FLAIR MR.
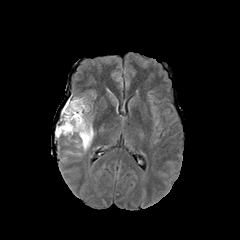
T1-weighted magnetic resonance.
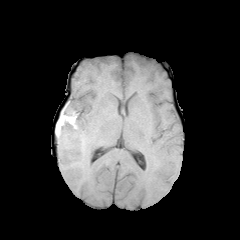
Post-contrast T1-weighted MR image.
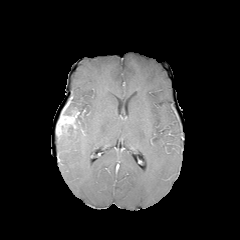
T2-weighted MR.
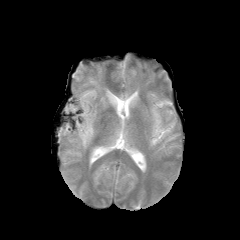
240x240
Segmented structures:
- enhancing tumor: rect(60, 115, 74, 125)
- non-enhancing tumor core: rect(68, 110, 82, 119); rect(59, 121, 77, 136)
- edema: rect(61, 94, 95, 155)